Image size 512x512. CT slice. Abdomen. Image width 402 mm. 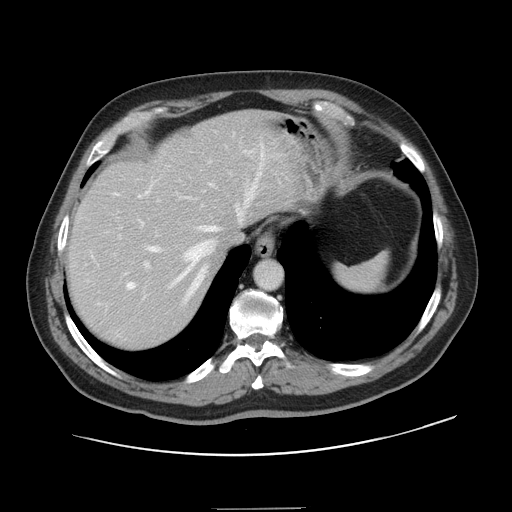 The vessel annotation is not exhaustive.
hepatic vessel: (157,200,158,201), (258,172,260,175), (171,240,214,285), (245,180,256,206), (138,195,141,197), (145,189,149,193), (149,247,159,251), (115,193,117,194), (127,282,133,288), (237,208,242,221), (184,197,190,197), (144,261,148,268), (190,267,205,292), (262,148,263,157), (205,226,218,230)